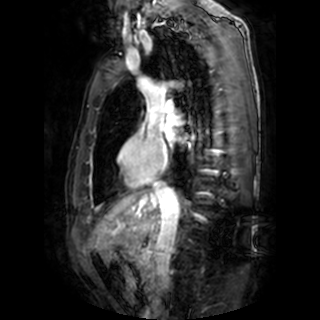 320x320, MR image
Left atrium at (178, 136, 185, 143), (166, 130, 173, 139).